Slice index 134 | 240x240 px
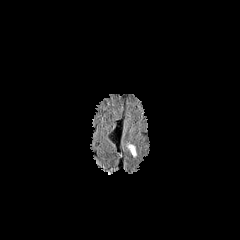
FLAIR MR image.
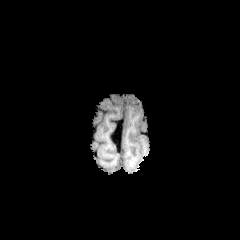
T1-weighted magnetic resonance of the same slice.
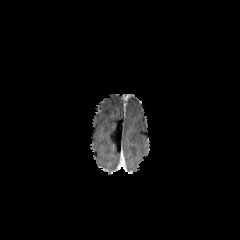
Post-contrast T1-weighted MRI of the same slice.
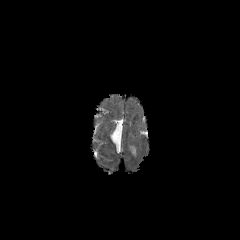
T2-weighted MRI of the same slice.
Findings:
• edema: (x1=128, y1=145, x2=135, y2=155)